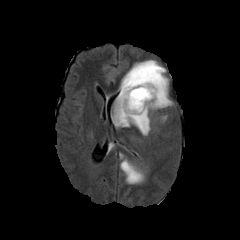
FLAIR magnetic resonance.
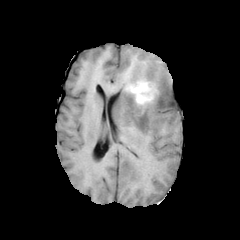
T1-weighted magnetic resonance of the same slice.
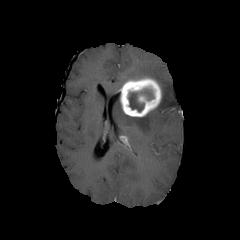
Post-contrast T1-weighted MR image.
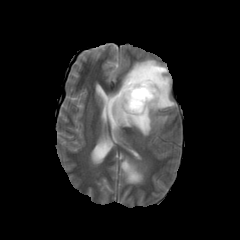
T2-weighted MR.
Head
{
  "enhancing_tumor": [
    "region(120, 76, 161, 117)"
  ],
  "edema": [
    "region(120, 160, 143, 183)",
    "region(120, 59, 172, 109)",
    "region(113, 93, 151, 135)"
  ],
  "non-enhancing_tumor_core": [
    "region(129, 92, 144, 111)",
    "region(140, 88, 153, 100)"
  ]
}